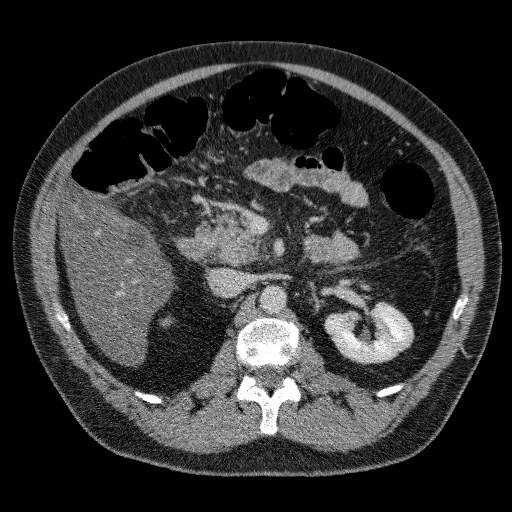 Liver, CT slice
The liver lesion lies within 122,224,149,254. The liver appears at 59,192,172,363. The kidney appears at 326,303,412,361.